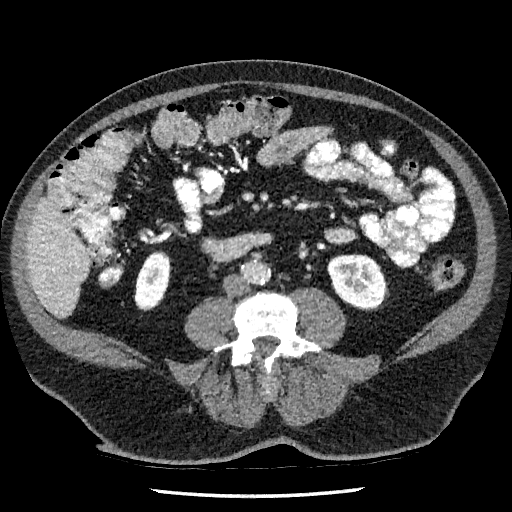

Liver | Computed tomography
<segmentation>
  <kidney>(328,255,384,307), (135,254,169,308)</kidney>
  <liver>(27,195,88,317)</liver>
</segmentation>